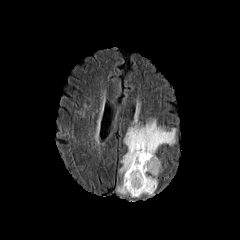
FLAIR magnetic resonance.
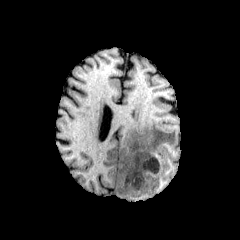
T1-weighted MRI.
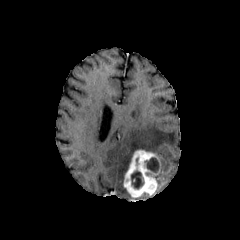
Post-contrast T1-weighted MRI of the same slice.
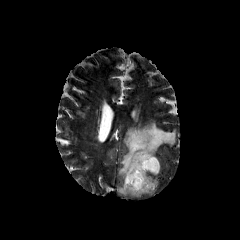
T2-weighted MR.
240x240 px | Head
The edema lies within 117 118 175 195. The enhancing tumor is bounded by 123 150 159 197. 2 non-enhancing tumor core regions appear at 145 158 161 173, 130 170 144 189.